Slice index 82 | Field of view 330 mm wide, 1.50 mm slice spacing | Liver | CT scan slice

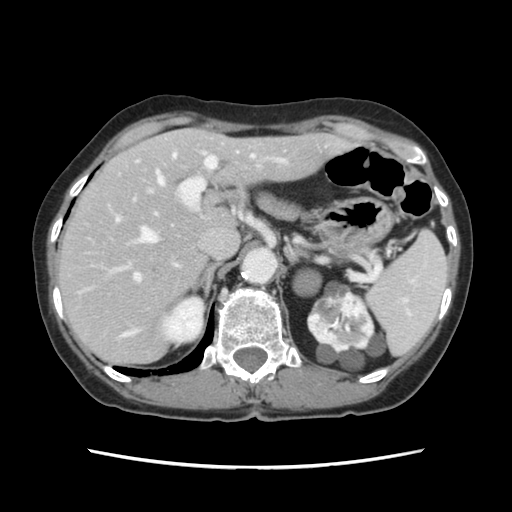 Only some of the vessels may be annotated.
Hepatic vessel: bounding box (left=155, top=213, right=156, bottom=214), (left=175, top=264, right=177, bottom=265), (left=136, top=160, right=138, bottom=162), (left=139, top=228, right=155, bottom=242), (left=202, top=152, right=206, bottom=155), (left=115, top=217, right=119, bottom=221), (left=251, top=155, right=254, bottom=158), (left=134, top=273, right=140, bottom=280), (left=277, top=159, right=284, bottom=162), (left=156, top=171, right=163, bottom=184), (left=172, top=154, right=175, bottom=157), (left=127, top=264, right=129, bottom=267).